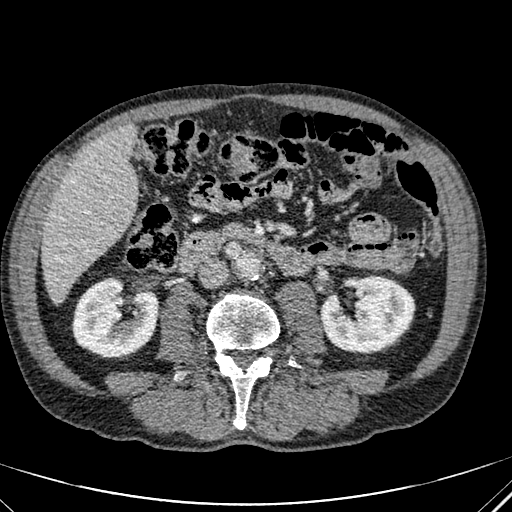

Abdomen; 512x512 px; Computed tomography
Kidney: bounding box (322,277,413,351), (74,279,157,356).
Liver: bounding box (41,124,136,302).